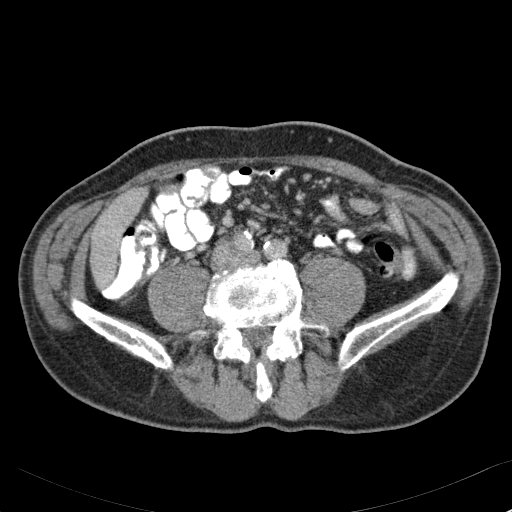

CT scan slice | Liver

Liver at {"x1": 123, "y1": 188, "x2": 145, "y2": 210}, {"x1": 91, "y1": 200, "x2": 134, "y2": 285}.